CT

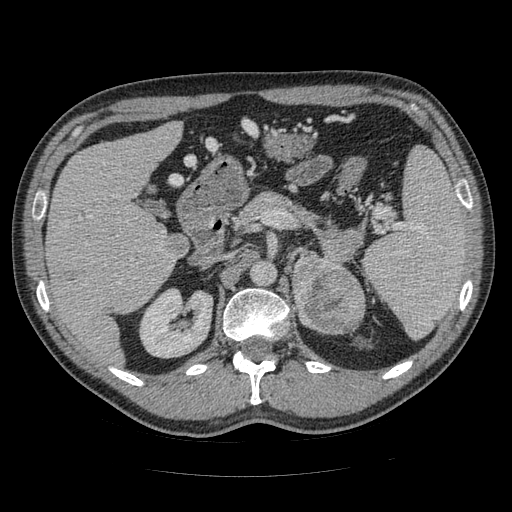
pancreas:
  - 242, 192, 361, 277
pancreatic_tumor:
  - 294, 258, 365, 332